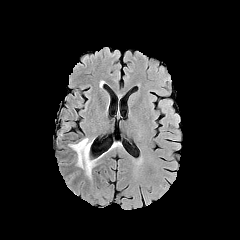
FLAIR MR image.
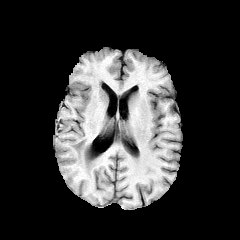
T1-weighted MR.
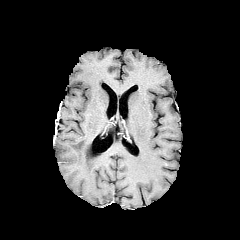
Same slice, post-contrast T1-weighted magnetic resonance.
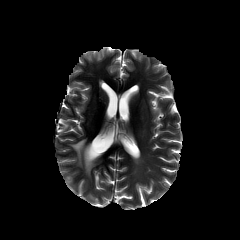
T2-weighted magnetic resonance.
Brain
Edema — (x1=68, y1=138, x2=97, y2=177).